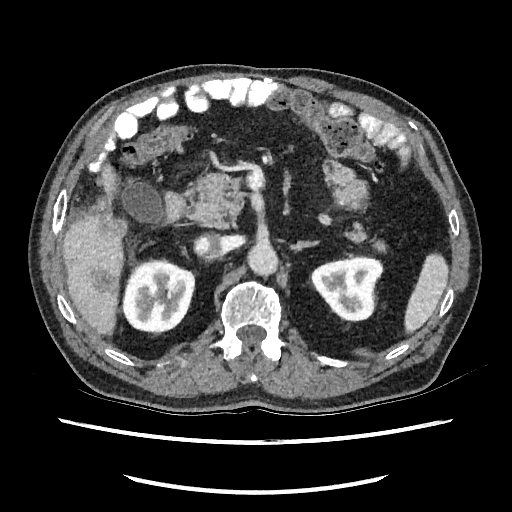 Abdomen; Computed tomography

{
  "liver": [
    "(63,214,123,332)",
    "(102,167,115,192)"
  ],
  "kidney": [
    "(311,254,382,320)",
    "(122,259,194,333)"
  ],
  "hepatic_lesion": [
    "(96,214,125,236)",
    "(90,267,117,294)"
  ]
}